Image size 240x240 | Field of view 240 mm wide, 1.00 mm slice spacing
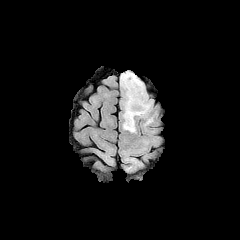
FLAIR magnetic resonance.
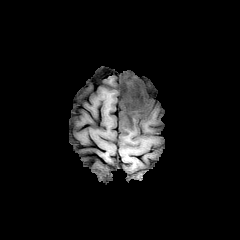
T1-weighted magnetic resonance of the same slice.
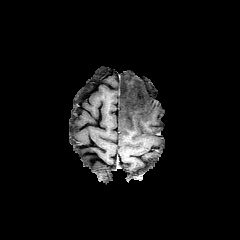
Post-contrast T1-weighted MR.
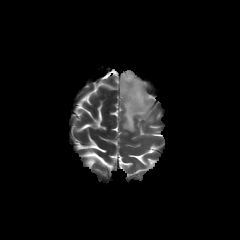
T2-weighted MRI.
{"edema": ["120 71 153 132"], "non-enhancing_tumor_core": ["126 78 133 92", "123 148 133 159", "129 93 142 121"]}